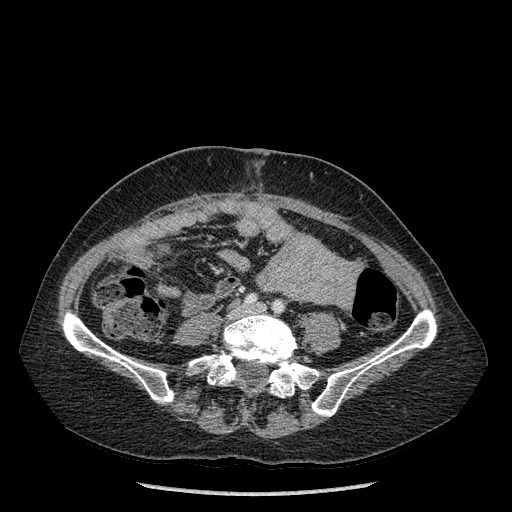

CT slice
* bone: <box>188,312,319,397</box>, <box>62,311,173,403</box>, <box>311,309,436,416</box>